FLAIR magnetic resonance.
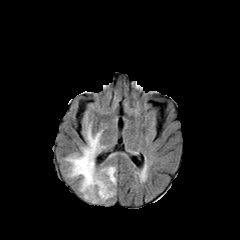
T1-weighted MR image.
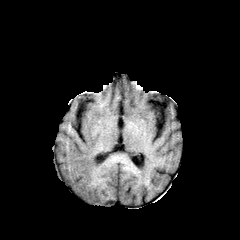
Post-contrast T1-weighted magnetic resonance.
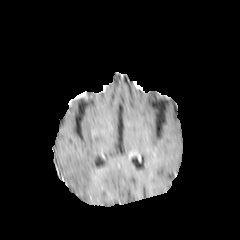
T2-weighted MRI.
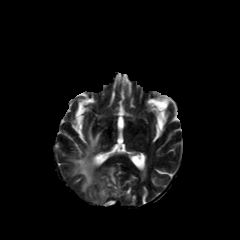
Edema at 66,123,116,202.